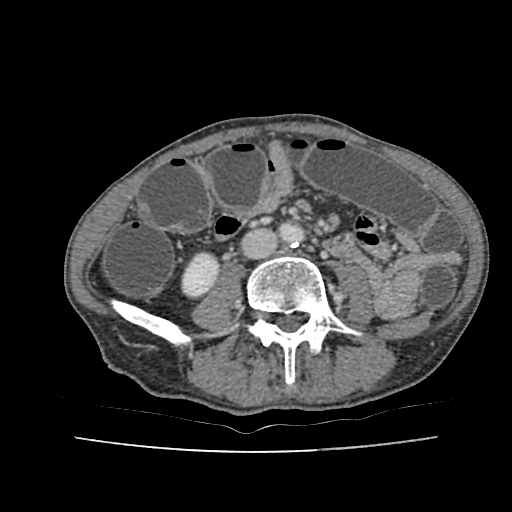
Abdomen; CT slice
The kidney is bounded by (left=183, top=254, right=217, bottom=295).